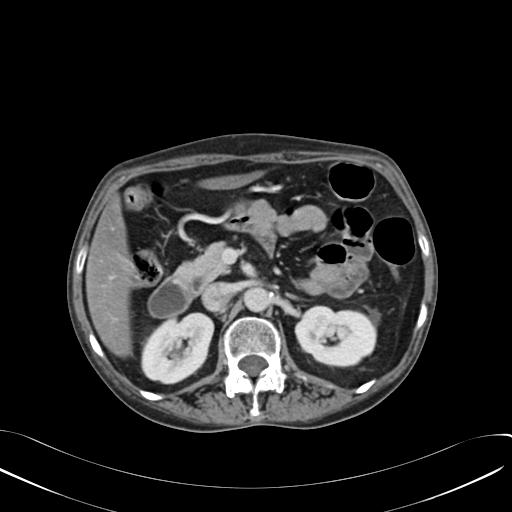

CT scan slice | 512x512 px

Segmented structures:
* kidney: x1=296 y1=307 x2=374 y2=365, x1=143 y1=314 x2=212 y2=382
* liver: x1=88 y1=194 x2=130 y2=355, x1=201 y1=171 x2=263 y2=188